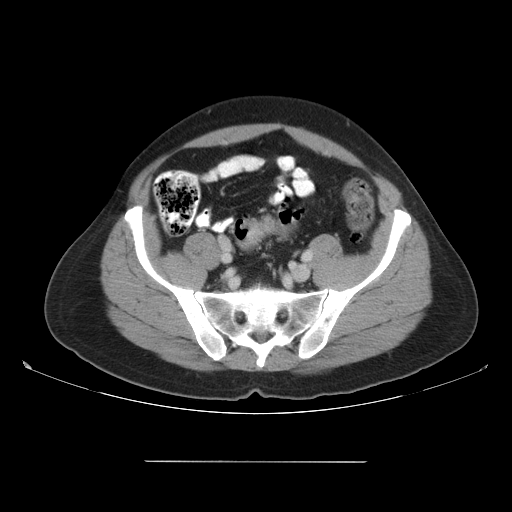

Computed tomography | 512x512
colon_tumor:
  - 237 217 273 249